Slice index 106; Field of view 240x240 mm
FLAIR magnetic resonance.
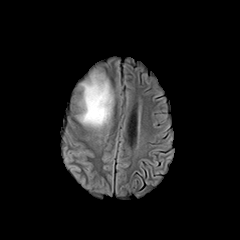
T1-weighted MRI.
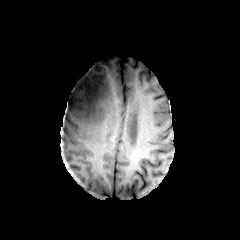
Post-contrast T1-weighted magnetic resonance.
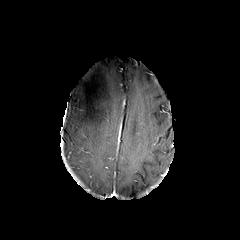
T2-weighted magnetic resonance.
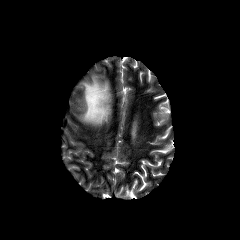
{
  "edema": [
    "(77, 73, 113, 131)"
  ]
}